Slice index 16. Field of view 35x56 mm. 35x56 px. Magnetic resonance. Hippocampus.
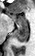
Posterior hippocampus = 15, 23, 28, 41.
Anterior hippocampus = 7, 13, 26, 22.